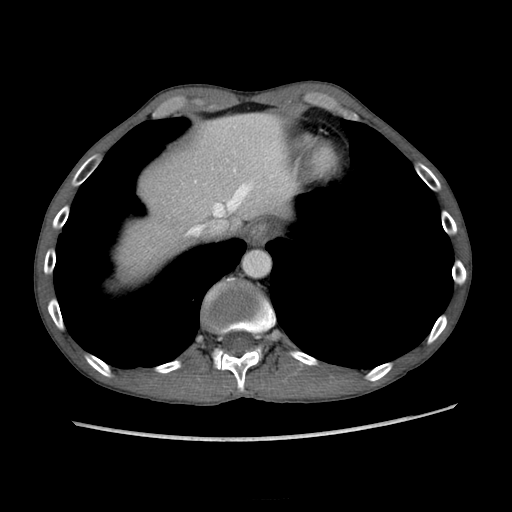

CT scan slice
<segmentation>
  <liver>[109,112,300,282]</liver>
</segmentation>